CT
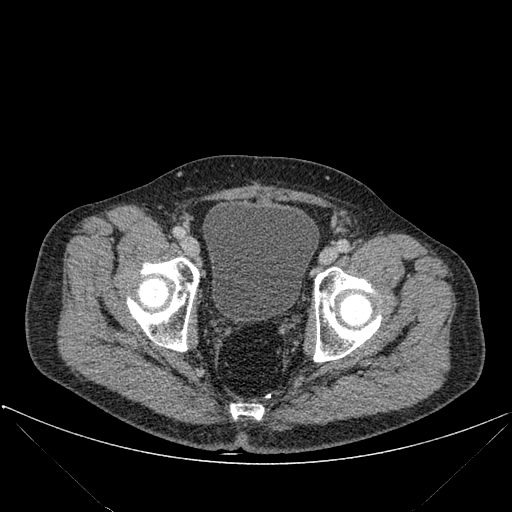

bone: left=127, top=257, right=199, bottom=351; left=230, top=404, right=263, bottom=419; left=313, top=267, right=380, bottom=361 | urinary bladder: left=202, top=199, right=318, bottom=322